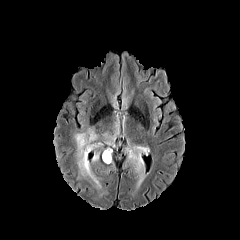
FLAIR MR.
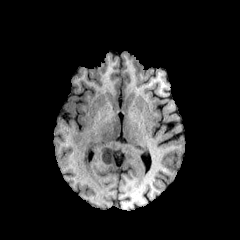
Same slice, T1-weighted MRI.
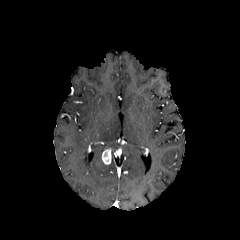
Post-contrast T1-weighted MRI of the same slice.
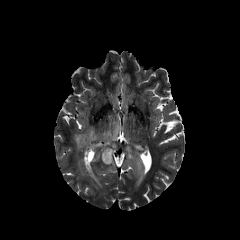
Same slice, T2-weighted MRI.
Brain. Image size 240x240.
edema: [x1=125, y1=145, x2=146, y2=179], [x1=91, y1=150, x2=99, y2=161], [x1=75, y1=131, x2=101, y2=188] | enhancing tumor: [x1=101, y1=148, x2=111, y2=164]